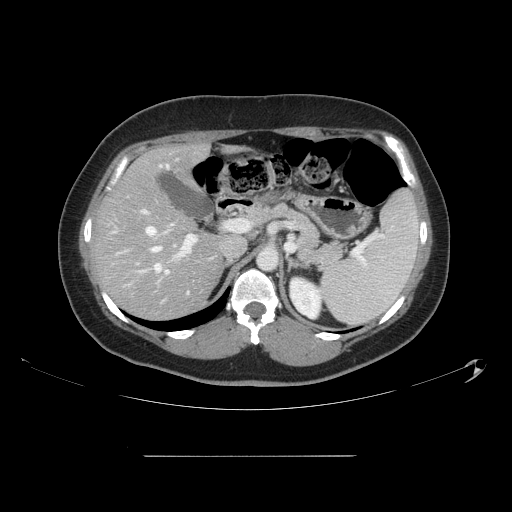 Liver | CT
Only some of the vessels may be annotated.
8 hepatic vessel regions are bounded by 174, 234, 195, 258; 138, 271, 143, 272; 166, 165, 168, 167; 154, 264, 161, 272; 146, 227, 155, 234; 151, 247, 161, 251; 141, 210, 146, 212; 165, 269, 168, 273.